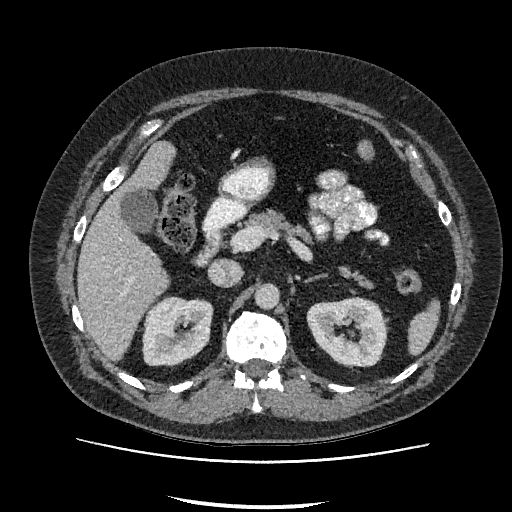 Computed tomography, Liver
kidney: [308,298,385,365], [144,298,211,364] | liver: [78,141,173,360]